Image width 358 mm. CT. 512x512 px. Abdomen.
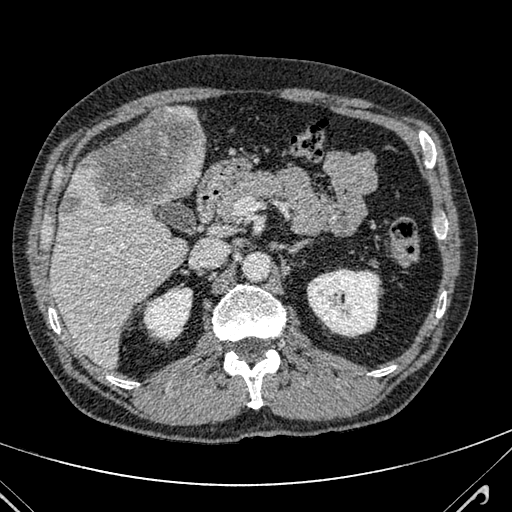 <segmentation>
  <hepatic_lesion>{"x1": 82, "y1": 109, "x2": 204, "y2": 207}, {"x1": 60, "y1": 190, "x2": 79, "y2": 212}</hepatic_lesion>
  <liver>{"x1": 167, "y1": 107, "x2": 205, "y2": 147}, {"x1": 52, "y1": 156, "x2": 186, "y2": 368}, {"x1": 154, "y1": 158, "x2": 204, "y2": 205}</liver>
</segmentation>